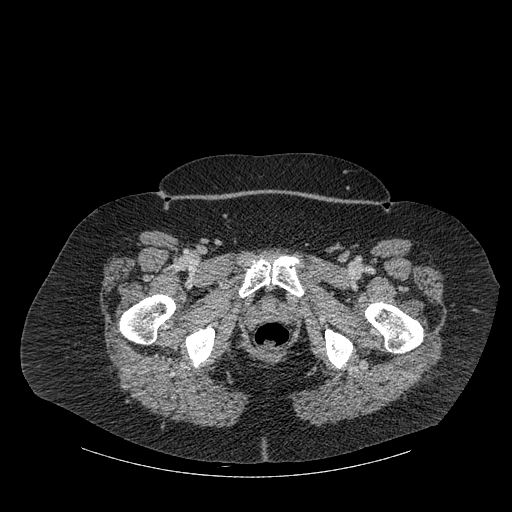

512x512, CT slice

{
  "bone": [
    "<bbox>365, 302, 423, 352</bbox>",
    "<bbox>120, 294, 175, 343</bbox>",
    "<bbox>186, 327, 214, 367</bbox>",
    "<bbox>325, 329, 352, 368</bbox>",
    "<bbox>239, 256, 303, 297</bbox>"
  ]
}